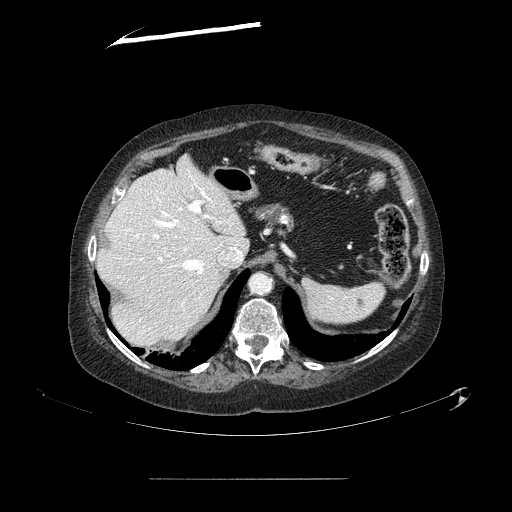 CT slice. 512x512.
Pancreas = x1=254, y1=203, x2=289, y2=225.